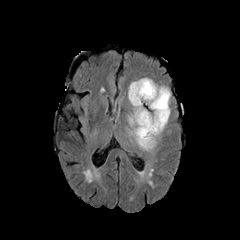
FLAIR magnetic resonance.
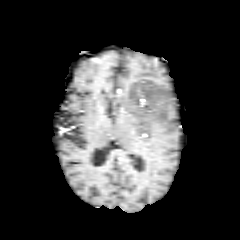
T1-weighted MRI of the same slice.
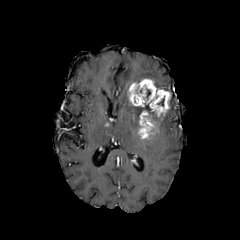
Post-contrast T1-weighted MRI of the same slice.
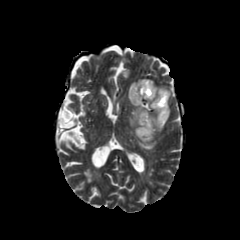
T2-weighted MR image.
Image size 240x240 | Head
{
  "edema": [
    "l=153, t=81, r=170, b=94",
    "l=127, t=78, r=170, b=151"
  ],
  "enhancing_tumor": [
    "l=139, t=112, r=152, b=138",
    "l=129, t=79, r=170, b=117"
  ],
  "non-enhancing_tumor_core": [
    "l=135, t=90, r=164, b=124"
  ]
}